Slice 27/155; 240x240 px; Brain
FLAIR MR image.
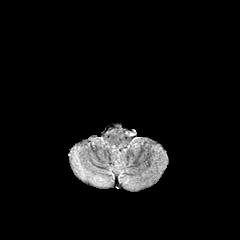
T1-weighted MR image.
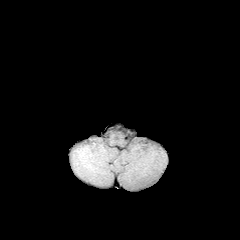
Post-contrast T1-weighted MR image.
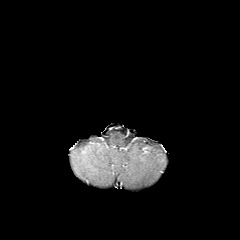
T2-weighted MRI.
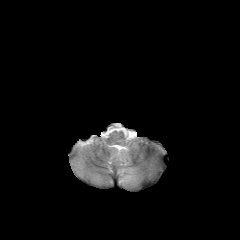
Edema = [x1=105, y1=141, x2=136, y2=183].